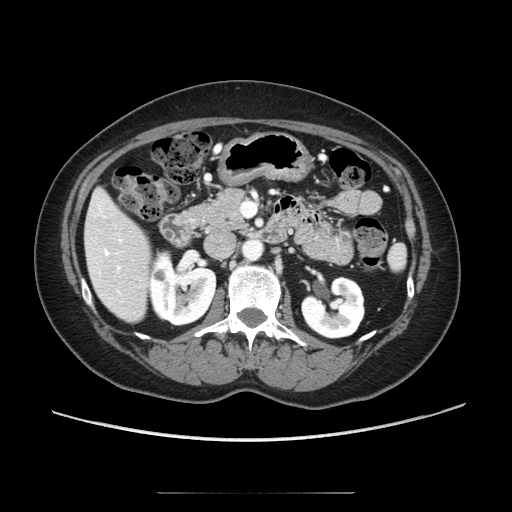
CT | 512x512 px
Annotated regions:
- pancreas: x1=184 y1=189 x2=246 y2=230